Field of view 240 mm wide, 1.00 mm slice spacing | Head
FLAIR MRI.
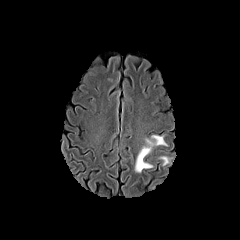
T1-weighted MR.
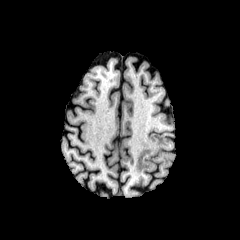
Post-contrast T1-weighted MR.
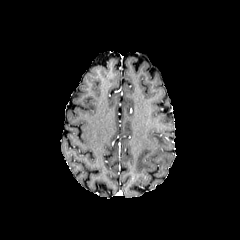
T2-weighted MR.
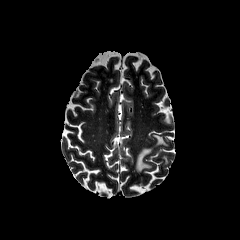
* edema: box(134, 135, 167, 173)